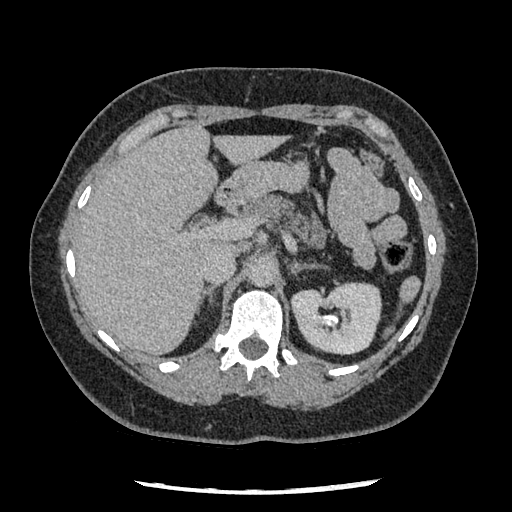
Image size 512x512; CT scan slice

The pancreas is at 246, 195, 310, 241.